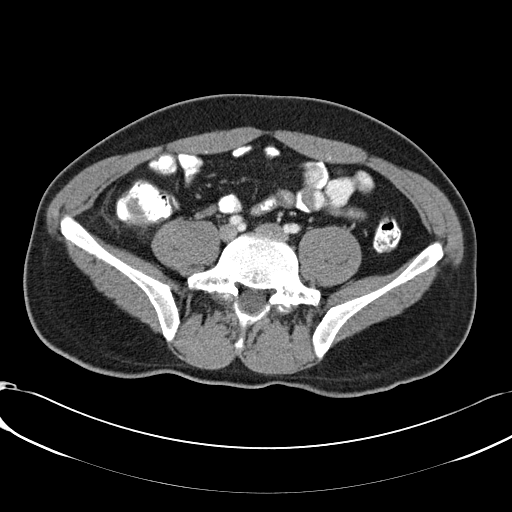 Computed tomography
The colon tumor lies within rect(129, 199, 142, 222).